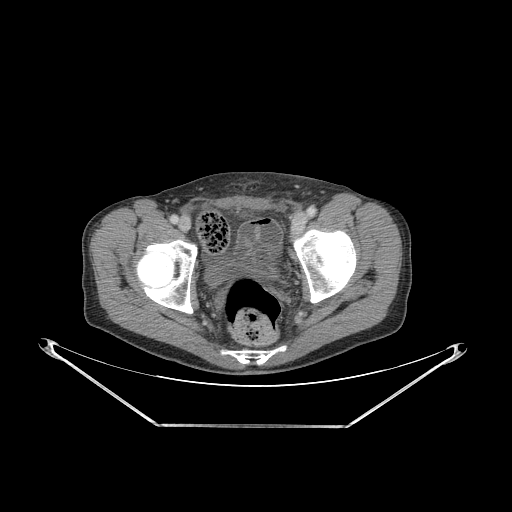
Computed tomography
3 bone regions are bounded by box(222, 347, 285, 363); box(294, 229, 355, 302); box(137, 240, 196, 313).